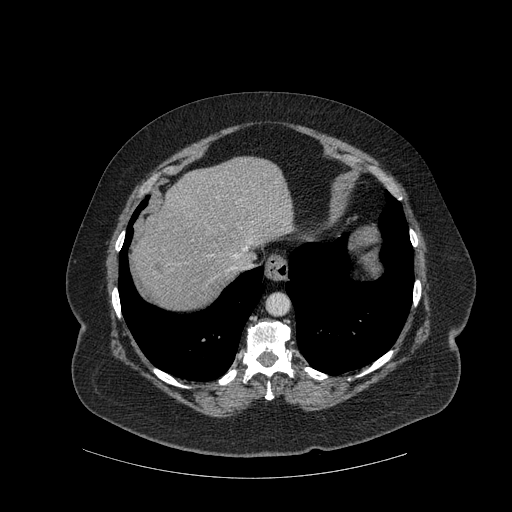 Computed tomography

lung:
  - region(285, 191, 413, 374)
  - region(118, 197, 263, 380)
hepatic_lesion:
  - region(154, 262, 163, 273)
bone:
  - region(410, 229, 417, 246)
  - region(219, 370, 236, 384)
  - region(154, 369, 187, 387)
  - region(357, 351, 392, 376)
  - region(413, 280, 420, 305)
  - region(115, 238, 123, 250)
  - region(265, 382, 273, 399)
  - region(112, 288, 120, 316)
  - region(243, 321, 293, 381)
  - region(305, 367, 326, 379)
liver:
  - region(133, 156, 294, 310)